CT. Slice 54/121.

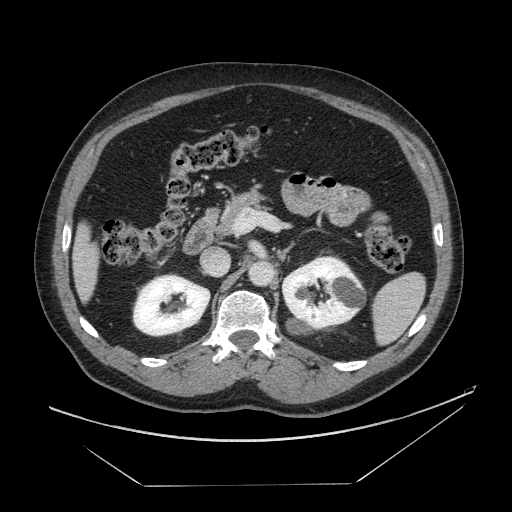

Segmented structures:
- pancreas: <box>216,192,269,236</box>